Slice 75/155, Brain
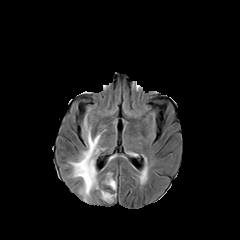
FLAIR magnetic resonance.
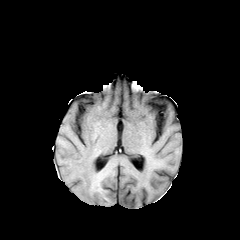
T1-weighted MRI.
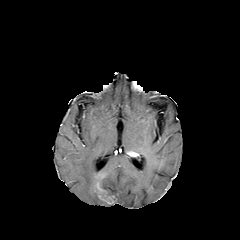
Post-contrast T1-weighted magnetic resonance of the same slice.
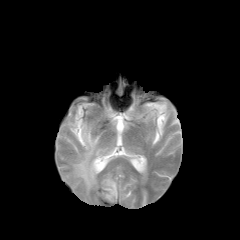
Same slice, T2-weighted magnetic resonance.
* edema: (x1=70, y1=121, x2=116, y2=201)